240x240, Brain
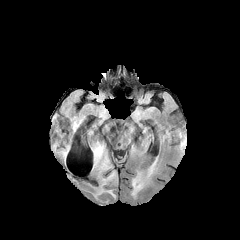
FLAIR MRI.
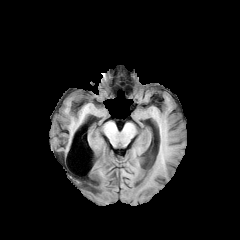
Same slice, T1-weighted MR.
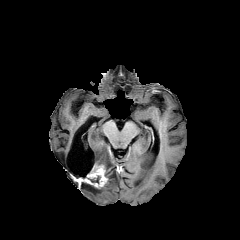
Same slice, post-contrast T1-weighted MR image.
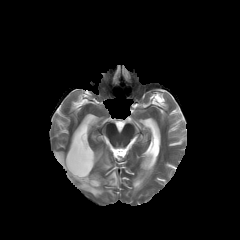
Same slice, T2-weighted magnetic resonance.
Edema at (57,145,70,160), (91,140,117,185), (93,186,114,195).
Non-enhancing tumor core at (76,164,107,185).